Slice index 18, Magnetic resonance
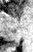
The posterior hippocampus is bounded by <bbox>13, 41, 18, 46</bbox>.